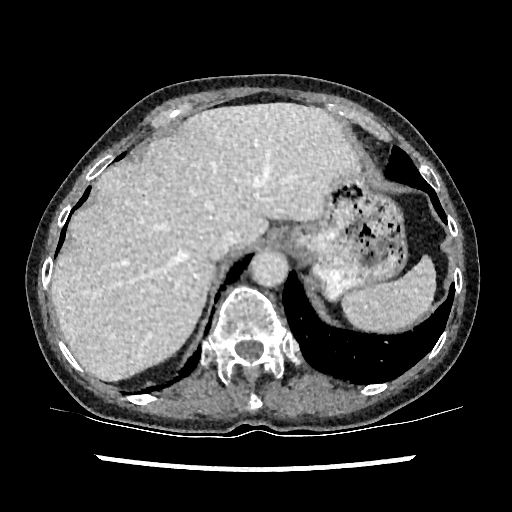

Abdomen, Computed tomography
Annotated regions:
- liver: region(52, 104, 355, 379)